CT image, Abdomen, 512x512 px, Slice index 211
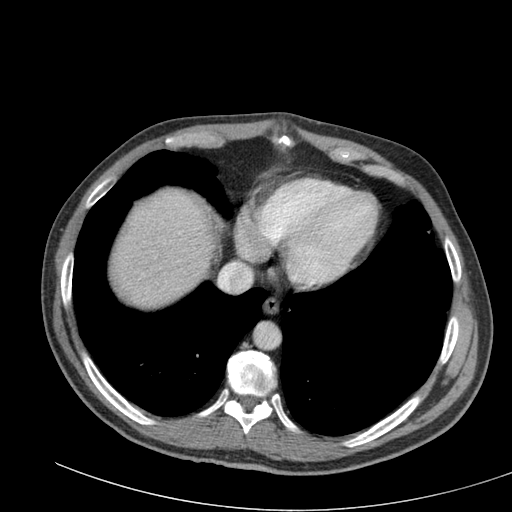

<segmentation>
  <liver><box>112,189,214,306</box></liver>
</segmentation>